Liver | CT image
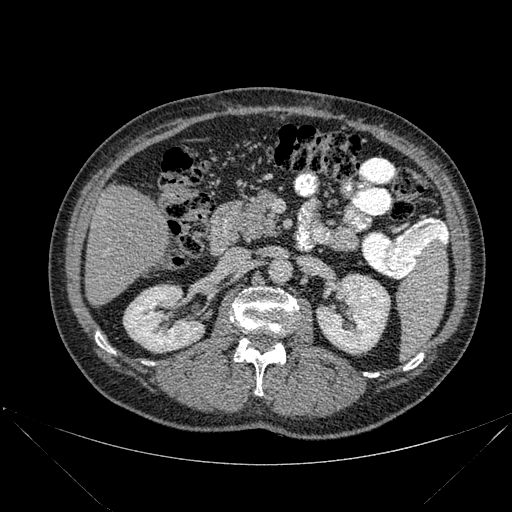 <segmentation>
  <liver>bbox=[84, 185, 168, 305]</liver>
  <bone>bbox=[234, 338, 285, 395]; bbox=[230, 287, 298, 334]; bbox=[403, 353, 423, 370]; bbox=[364, 372, 378, 376]; bbox=[95, 332, 114, 352]</bone>
  <kidney>bbox=[123, 285, 203, 352]; bbox=[317, 274, 389, 353]</kidney>
</segmentation>